512x512, Lower abdomen, CT scan slice 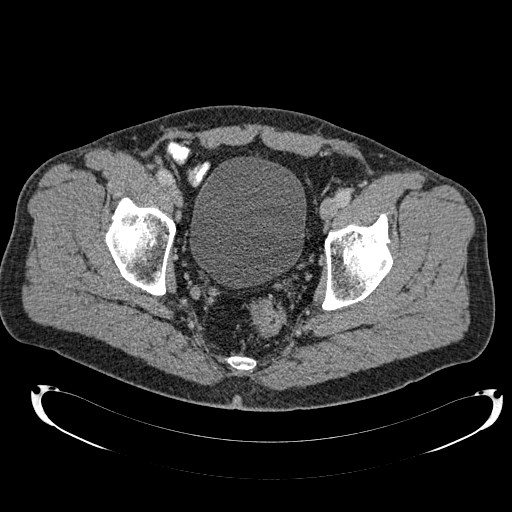

{"urinary_bladder": ["x1=189 y1=156 x2=306 y2=287"]}